Slice 98 of 155, Field of view 240 mm wide, 1.00 mm slice spacing, 240x240
FLAIR MR image.
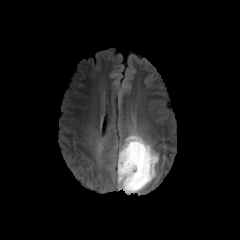
T1-weighted MRI.
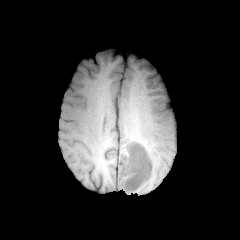
Post-contrast T1-weighted MR image.
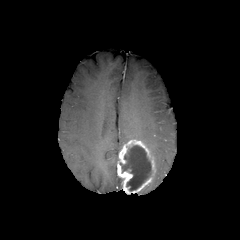
T2-weighted MR image.
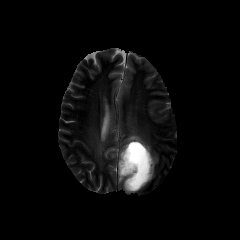
{
  "non-enhancing_tumor_core": [
    "<bbox>122, 144, 151, 190</bbox>"
  ],
  "enhancing_tumor": [
    "<bbox>117, 140, 155, 194</bbox>"
  ],
  "edema": [
    "<bbox>119, 125, 159, 168</bbox>"
  ]
}